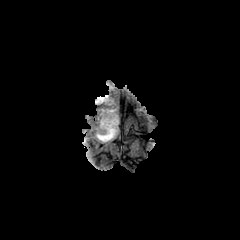
FLAIR MR.
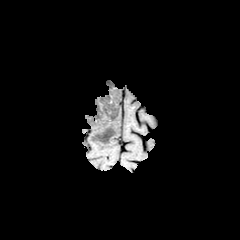
Same slice, T1-weighted magnetic resonance.
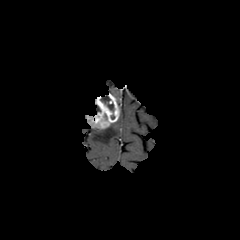
Same slice, post-contrast T1-weighted magnetic resonance.
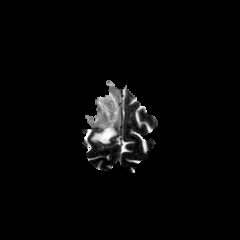
T2-weighted magnetic resonance.
Head; Image size 240x240
enhancing tumor: (x1=85, y1=93, x2=119, y2=129) | edema: (x1=92, y1=123, x2=117, y2=143)